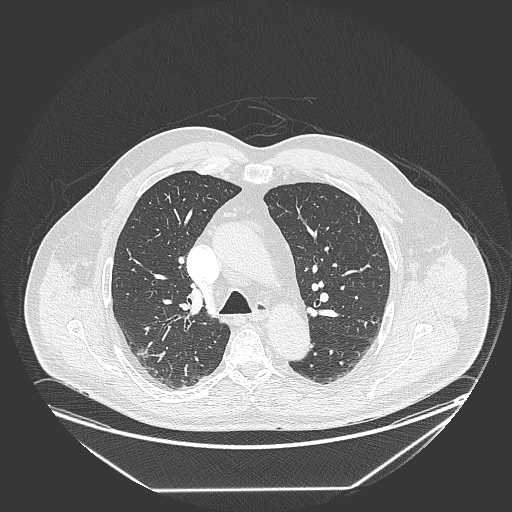

CT slice | Lung

lung_tumor:
  - x1=137, y1=346, x2=149, y2=360